512x512 | CT slice
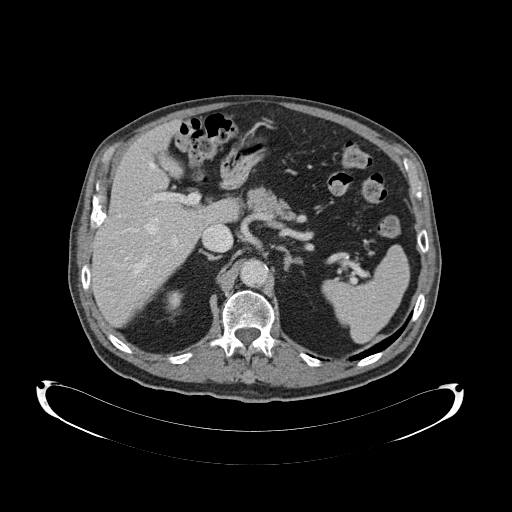 pancreas: [x1=245, y1=187, x2=296, y2=222]